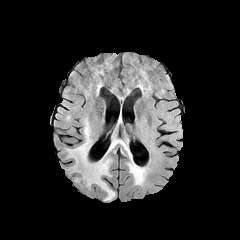
FLAIR MR.
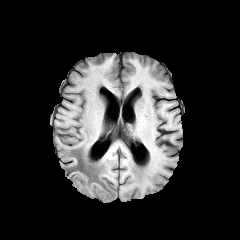
T1-weighted magnetic resonance of the same slice.
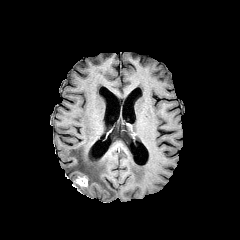
Same slice, post-contrast T1-weighted MRI.
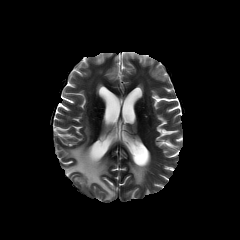
T2-weighted magnetic resonance of the same slice.
{
  "edema": [
    {"x1": 68, "y1": 120, "x2": 115, "y2": 200},
    {"x1": 127, "y1": 150, "x2": 146, "y2": 185}
  ],
  "non-enhancing_tumor_core": [
    {"x1": 66, "y1": 158, "x2": 90, "y2": 185}
  ],
  "enhancing_tumor": [
    {"x1": 76, "y1": 177, "x2": 87, "y2": 185}
  ]
}